240x240
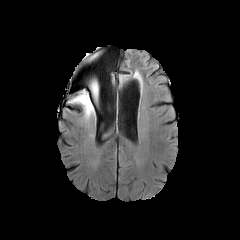
FLAIR MR image.
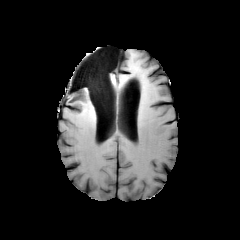
T1-weighted MRI of the same slice.
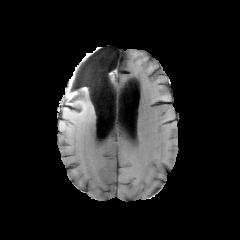
Post-contrast T1-weighted MR image.
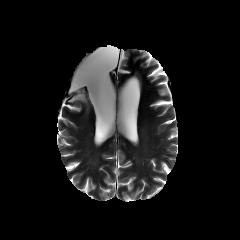
Same slice, T2-weighted MR.
The non-enhancing tumor core is bounded by rect(76, 91, 99, 108). 2 edema regions appear at rect(84, 106, 95, 118); rect(67, 78, 99, 107).